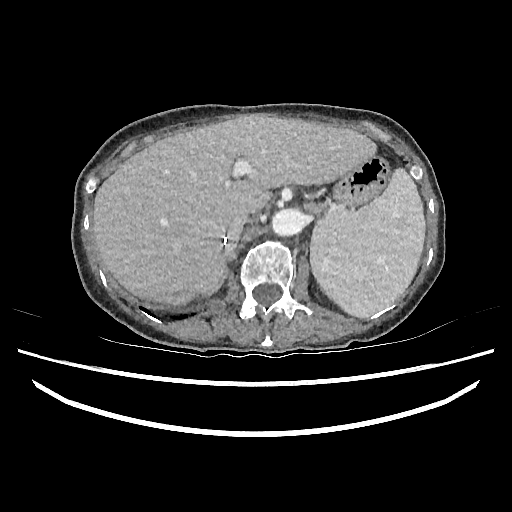

Computed tomography.
The liver appears at <bbox>94, 114, 374, 304</bbox>.